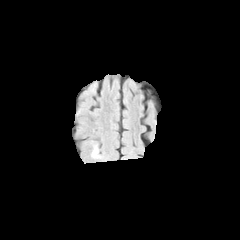
FLAIR magnetic resonance.
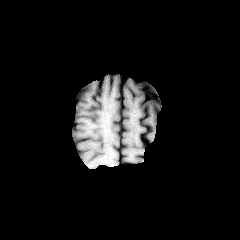
Same slice, T1-weighted MRI.
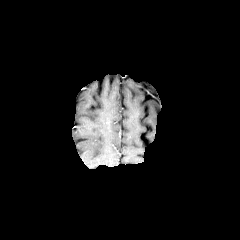
Post-contrast T1-weighted magnetic resonance.
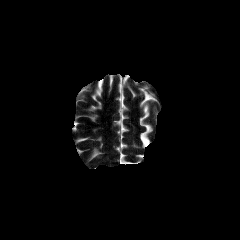
T2-weighted MRI of the same slice.
Segmented structures:
• edema: [92, 146, 99, 157]